CT image | Abdomen 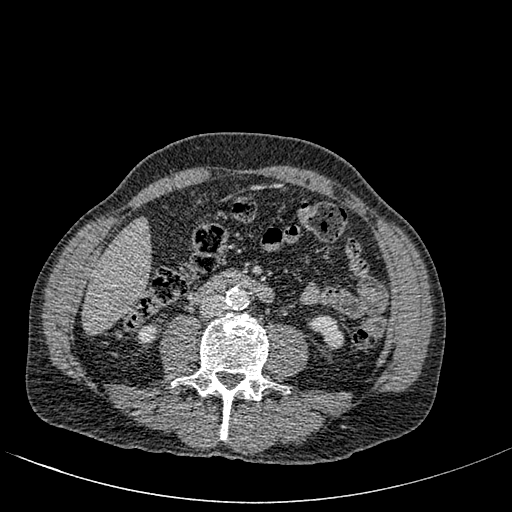
2 kidney regions are bounded by left=139, top=333, right=150, bottom=342; left=310, top=316, right=343, bottom=347. The liver is at left=83, top=219, right=149, bottom=331.